FLAIR MRI.
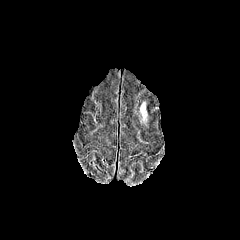
T1-weighted MRI.
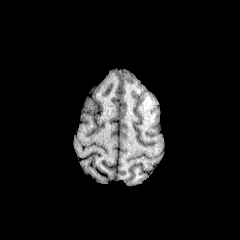
Post-contrast T1-weighted MR image.
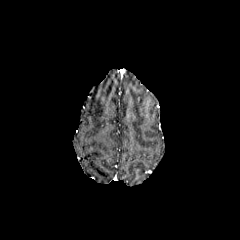
T2-weighted MRI.
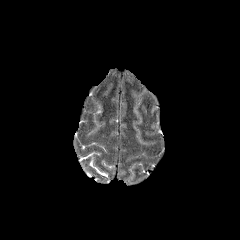
Image size 240x240
The edema appears at {"x1": 140, "y1": 102, "x2": 146, "y2": 116}.